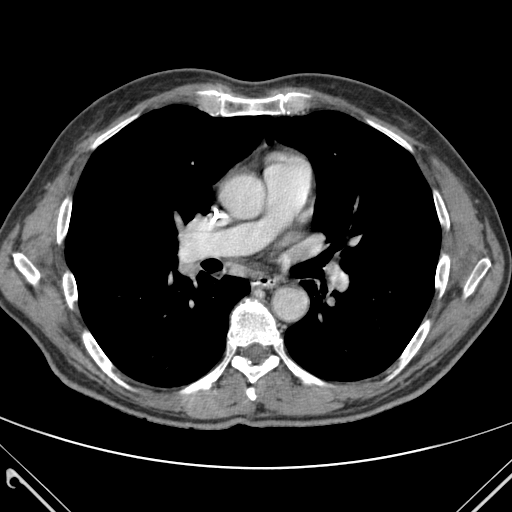

Thorax | Computed tomography

Bone = [13, 253, 39, 283], [368, 121, 410, 149], [199, 90, 308, 115], [83, 333, 126, 386], [57, 199, 71, 242], [434, 192, 449, 227], [182, 299, 323, 393], [397, 321, 429, 370], [63, 274, 77, 307], [435, 256, 449, 294], [93, 115, 136, 147], [464, 259, 490, 296], [247, 388, 255, 399].
Lung = [65, 105, 440, 386].